Slice 51/89. CT.

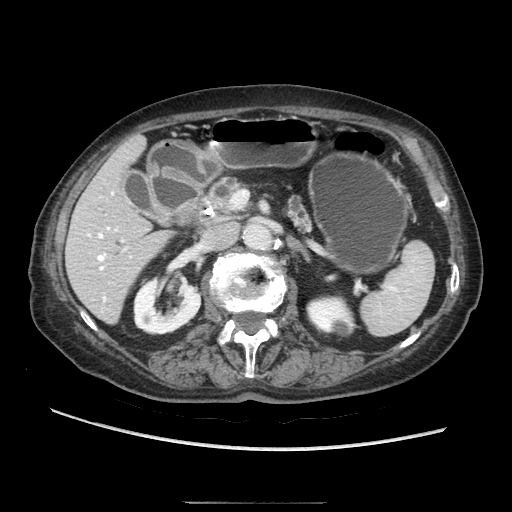

<segmentation>
  <pancreas>[x1=288, y1=196, x2=311, y2=233], [x1=208, y1=177, x2=238, y2=212]</pancreas>
</segmentation>